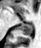 MRI. Image size 41x48. Annotated regions:
- posterior hippocampus: [x1=19, y1=24, x2=32, y2=35]